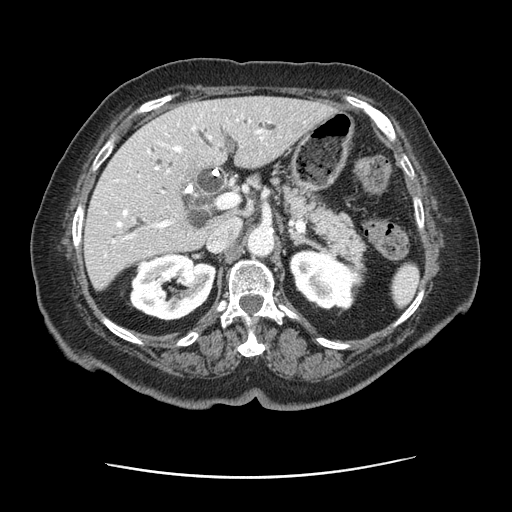
CT image
Pancreas at region(270, 176, 367, 271).